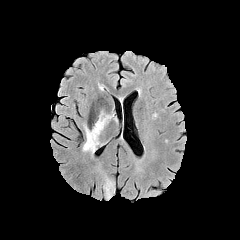
FLAIR MRI.
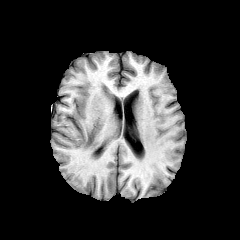
Same slice, T1-weighted MRI.
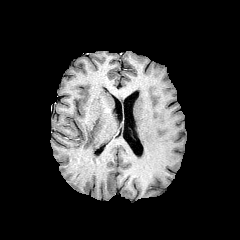
Post-contrast T1-weighted MRI of the same slice.
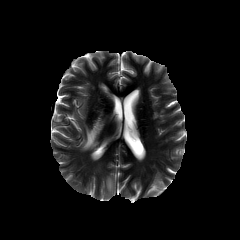
Same slice, T2-weighted magnetic resonance.
240x240 px
{
  "edema": [
    "82 110 114 152"
  ]
}